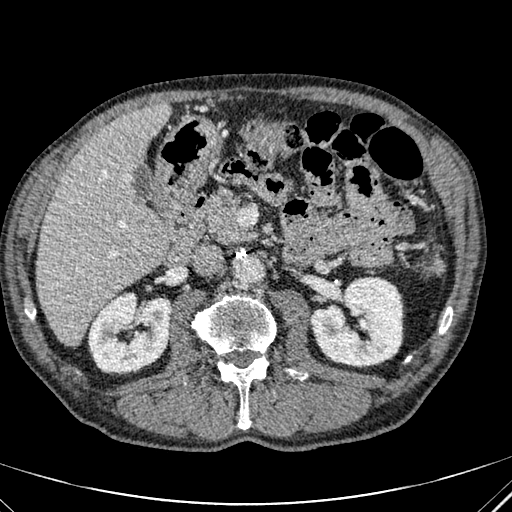

Computed tomography; Liver

3 kidney regions are located at l=311, t=278, r=401, b=365; l=330, t=289, r=340, b=298; l=89, t=294, r=170, b=371. The liver is at l=37, t=104, r=168, b=346.